FLAIR MR.
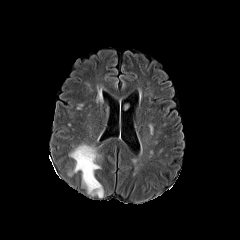
T1-weighted MR.
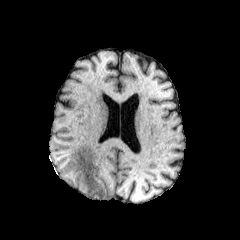
Post-contrast T1-weighted MR image.
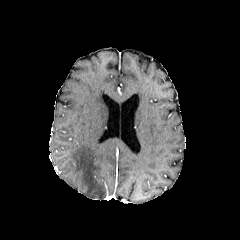
T2-weighted magnetic resonance.
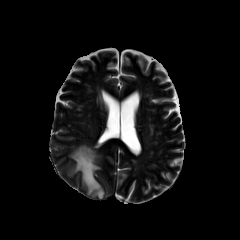
Head; 240x240
{
  "edema": [
    "70:145:103:196"
  ]
}